CT scan slice

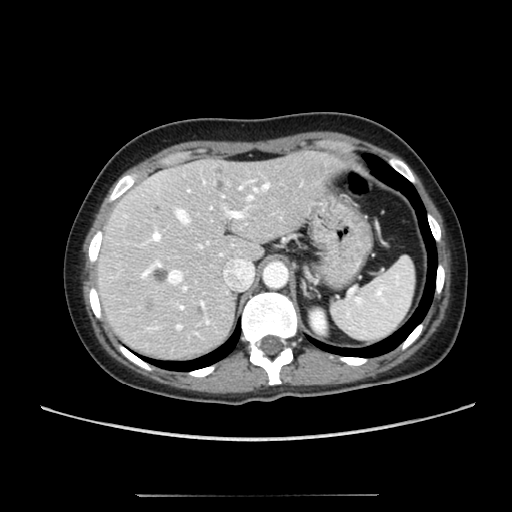
<segmentation>
  <liver>l=98, t=151, r=343, b=358</liver>
  <kidney>l=311, t=312, r=325, b=331</kidney>
  <hepatic_lesion>l=145, t=301, r=153, b=310; l=215, t=167, r=223, b=176; l=152, t=267, r=169, b=282; l=195, t=306, r=203, b=314; l=215, t=179, r=223, b=192</hepatic_lesion>
</segmentation>